Slice index 55. Head.
FLAIR MRI.
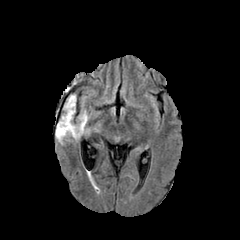
T1-weighted MR image.
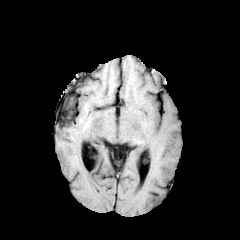
Post-contrast T1-weighted MR.
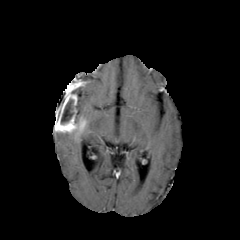
T2-weighted MR image.
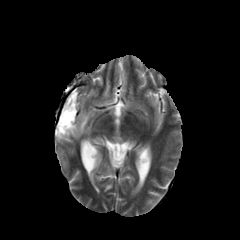
Non-enhancing tumor core — 69, 78, 83, 87; 61, 88, 85, 125; 55, 91, 66, 129; 55, 128, 80, 135.
Edema — 55, 127, 89, 143; 76, 88, 89, 122.
Enhancing tumor — 55, 84, 85, 133.